FLAIR MR.
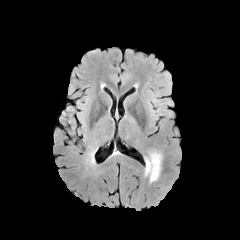
T1-weighted magnetic resonance.
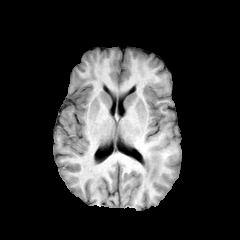
Post-contrast T1-weighted magnetic resonance.
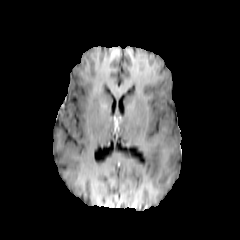
T2-weighted magnetic resonance.
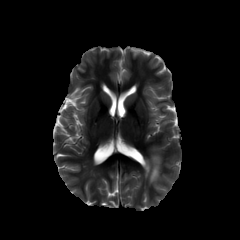
* edema: <bbox>144, 150, 161, 182</bbox>